Slice 409 of 696 | CT slice 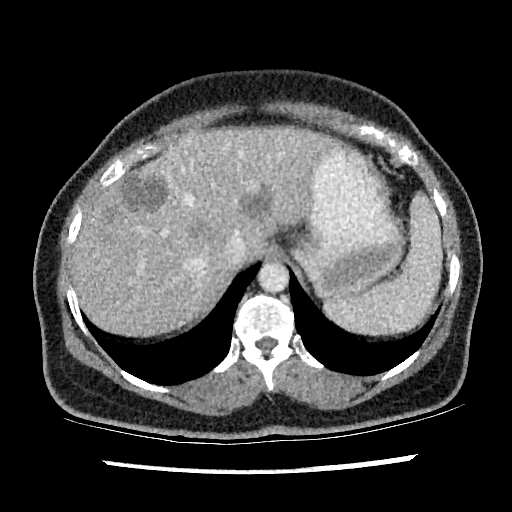 * hepatic lesion: [x1=117, y1=173, x2=166, y2=211], [x1=106, y1=207, x2=115, y2=222], [x1=240, y1=188, x2=270, y2=216]
* liver: [x1=73, y1=129, x2=344, y2=335]